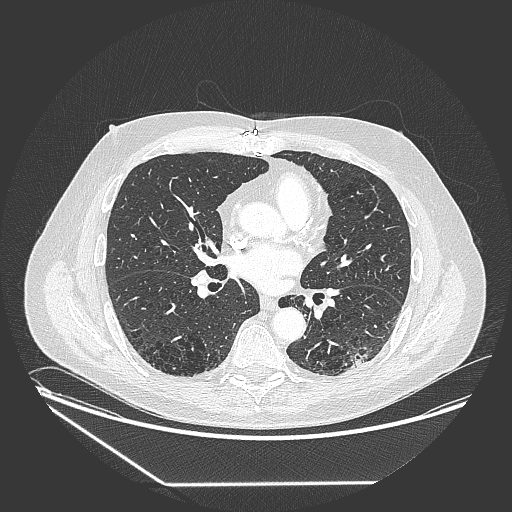
512x512; CT slice
Lung tumor at <bbox>351, 359, 363, 368</bbox>.